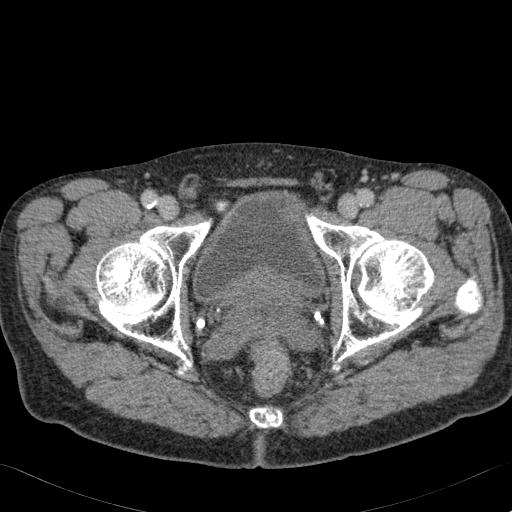

CT scan slice; 512x512 px; Lower abdomen
Urinary bladder at x1=196 y1=196 x2=326 y2=303.